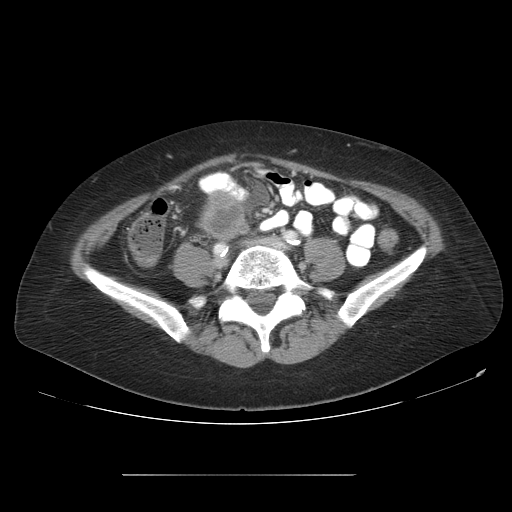

Image size 512x512, CT slice
Colon tumor: bounding box (199, 192, 248, 240).